Abdomen. Image size 512x512. CT.

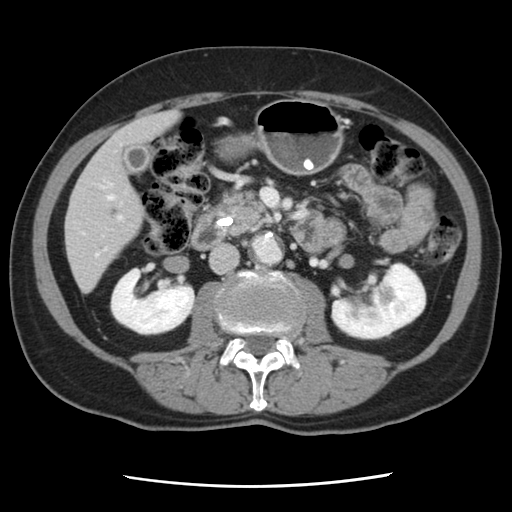

Pancreatic tumor — [x1=215, y1=190, x2=267, y2=236].
Pancreas — [x1=249, y1=213, x2=266, y2=232], [x1=219, y1=217, x2=233, y2=234].